Head, Slice 93/155
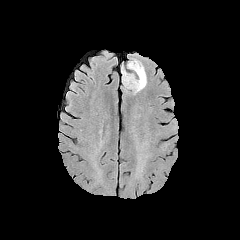
FLAIR magnetic resonance.
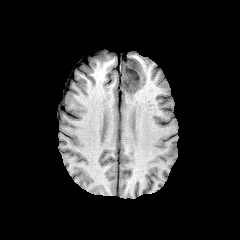
T1-weighted MRI.
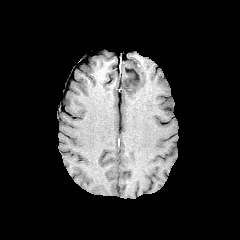
Same slice, post-contrast T1-weighted MRI.
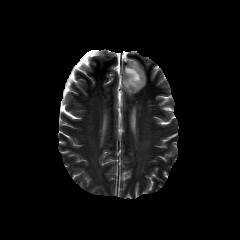
T2-weighted MR of the same slice.
Segmented structures:
* non-enhancing tumor core: 122, 60, 141, 88
* edema: 124, 65, 146, 94